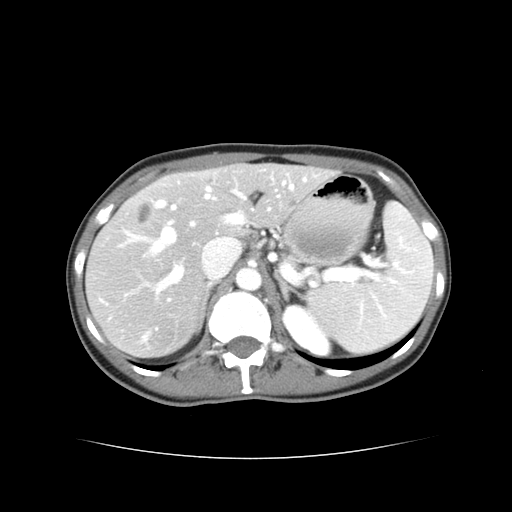 CT image

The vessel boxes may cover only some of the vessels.
{"hepatic_vessel": ["157:201:164:207", "290:185:292:188", "239:194:244:198", "208:188:210:191", "152:228:174:252", "191:222:194:225", "157:267:182:291", "304:179:306:180", "172:206:175:209", "207:194:209:198", "283:182:285:184", "227:215:242:224"], "liver_tumor": ["139:204:150:221"]}